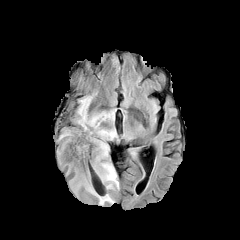
FLAIR magnetic resonance.
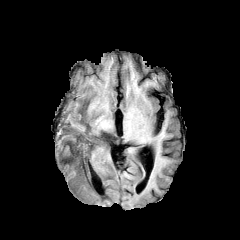
T1-weighted MR.
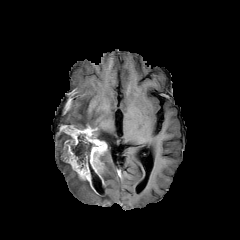
Post-contrast T1-weighted MR image of the same slice.
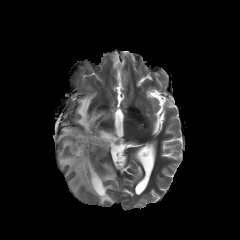
Same slice, T2-weighted magnetic resonance.
Head
enhancing tumor: (61,125,106,182), (71,157,93,189) | edema: (58,131,119,204), (75,93,119,143) | non-enhancing tumor core: (64,133,94,170)